FLAIR MR image.
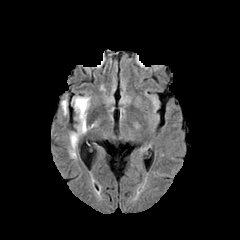
T1-weighted MR image.
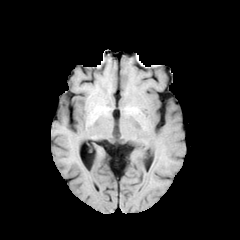
Post-contrast T1-weighted MR image.
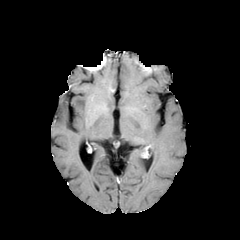
T2-weighted MR image.
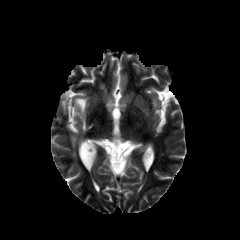
<segmentation>
  <edema>(x1=69, y1=96, x2=93, y2=157), (x1=61, y1=100, x2=68, y2=114)</edema>
</segmentation>